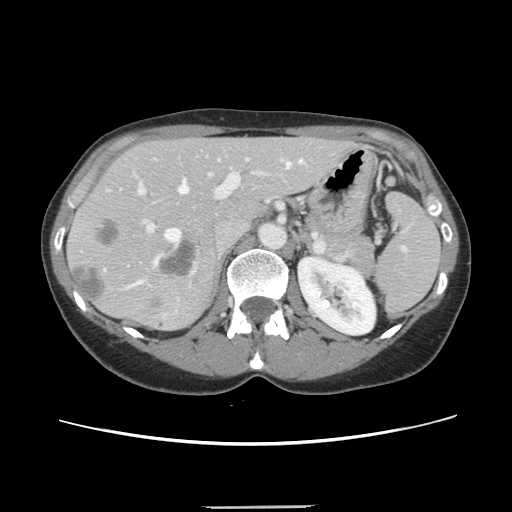

CT scan slice.

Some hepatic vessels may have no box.
Liver tumor: bounding box <box>76,266,104,298</box>, <box>97,219,119,244</box>, <box>159,239,197,276</box>.
Hepatic vessel: bounding box <box>215,173,238,197</box>, <box>299,159,303,163</box>, <box>103,269,104,270</box>, <box>178,180,187,193</box>, <box>252,172,256,172</box>, <box>281,159,282,160</box>, <box>154,256,158,263</box>, <box>257,172,263,174</box>, <box>138,182,144,194</box>, <box>165,228,179,242</box>, <box>130,280,142,286</box>, <box>142,220,153,232</box>, <box>246,158,247,160</box>, <box>283,161,289,167</box>, <box>208,173,211,174</box>.